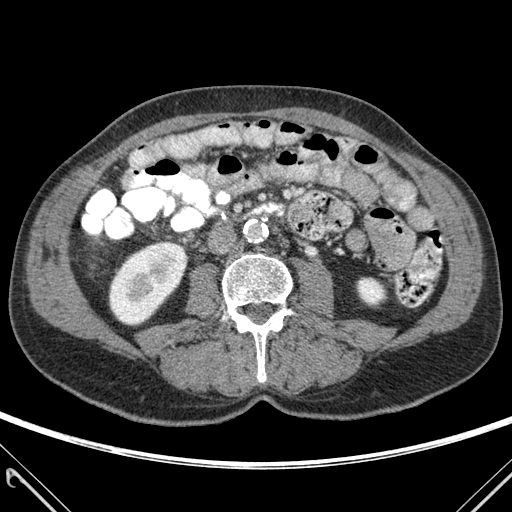
512x512. CT image.
<segmentation>
  <kidney>(110,243,185,323), (359,279,383,302)</kidney>
  <bone>(222,254,292,381)</bone>
</segmentation>